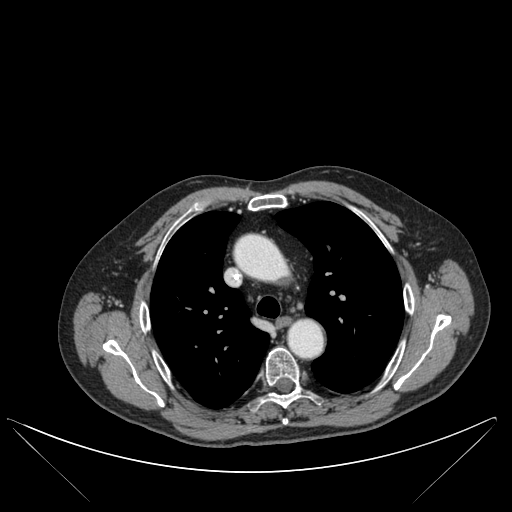 CT | Thorax

10 bone regions are located at box=[139, 302, 149, 331]; box=[379, 342, 404, 387]; box=[370, 221, 386, 245]; box=[103, 340, 163, 406]; box=[261, 347, 313, 407]; box=[153, 351, 169, 382]; box=[162, 222, 176, 249]; box=[403, 284, 414, 313]; box=[248, 194, 286, 210]; box=[394, 314, 451, 389]. 3 lung regions are bounded by box=[257, 297, 279, 317]; box=[275, 201, 403, 392]; box=[150, 211, 269, 408].